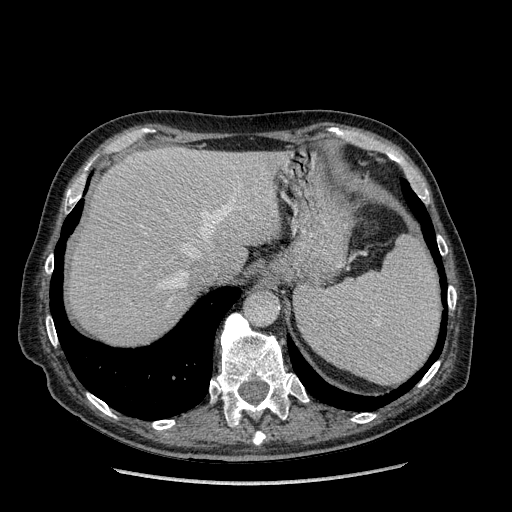

Computed tomography.

Liver: bounding box (70,147,285,346).